CT; 512x512 px
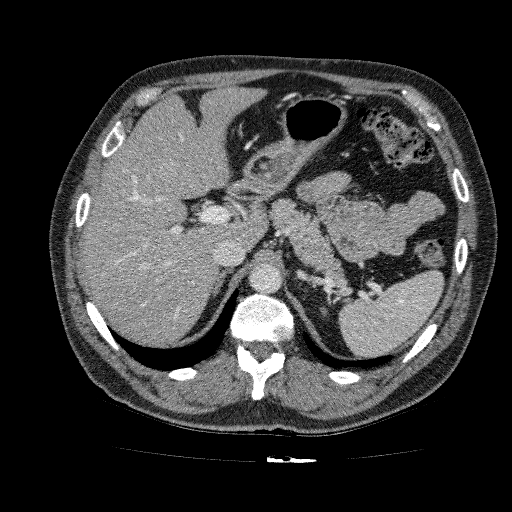 liver: box(82, 86, 269, 346)